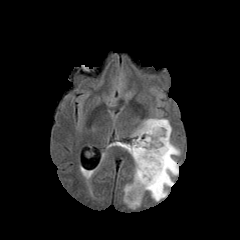
FLAIR MRI.
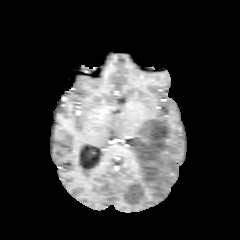
T1-weighted magnetic resonance.
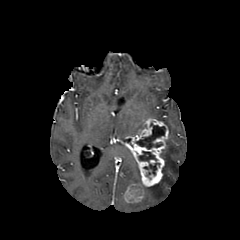
Post-contrast T1-weighted MR image.
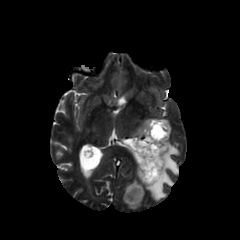
T2-weighted MR image.
<segmentation>
  <edema><box>128,202,141,209</box>, <box>144,138,180,201</box>, <box>157,118,171,134</box>, <box>133,161,139,182</box>, <box>107,142,131,155</box></edema>
  <enhancing_tumor><box>122,119,169,203</box></enhancing_tumor>
  <non-enhancing_tumor_core><box>139,152,155,161</box>, <box>136,125,165,148</box>, <box>144,164,156,174</box></non-enhancing_tumor_core>
</segmentation>